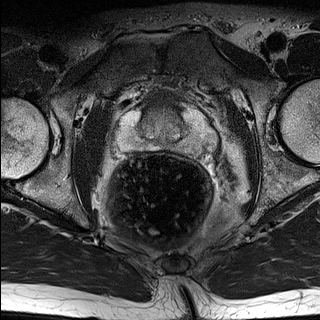
T2-weighted MR image.
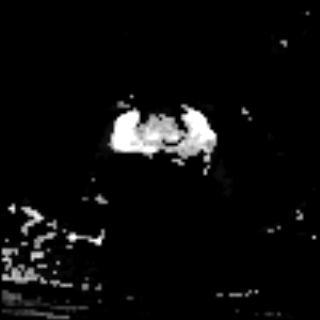
Same slice, ADC MR image.
Image size 320x320
Prostate transition zone: bounding box rect(138, 108, 187, 142).
Prostate peripheral zone: bounding box rect(119, 108, 214, 154).